Computed tomography, Abdomen, Slice index 34

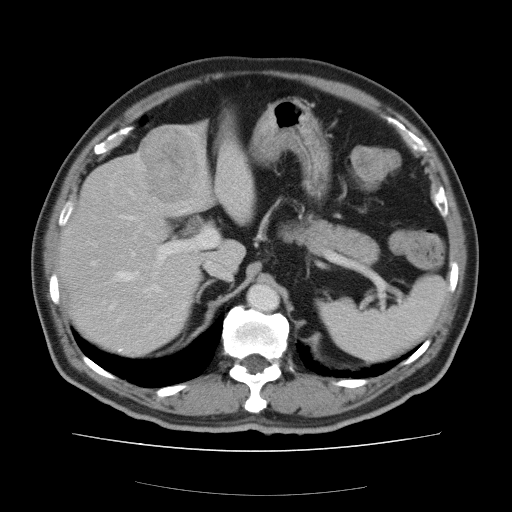 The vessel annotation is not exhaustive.
Hepatic vessel at box=[131, 253, 133, 255]; box=[152, 229, 218, 280]; box=[127, 216, 131, 218]; box=[116, 271, 137, 280]; box=[152, 283, 158, 287]; box=[110, 304, 113, 307].
Liver tumor at box=[141, 130, 196, 200].